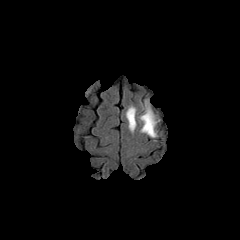
FLAIR MR.
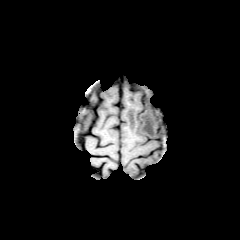
Same slice, T1-weighted MRI.
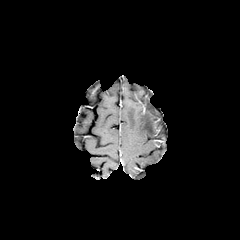
Post-contrast T1-weighted MR.
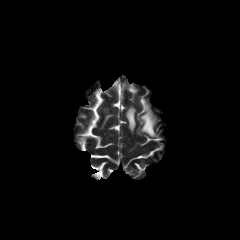
Same slice, T2-weighted MR image.
2 edema regions appear at (x1=126, y1=106, x2=136, y2=131), (x1=139, y1=106, x2=156, y2=137).